FLAIR MR.
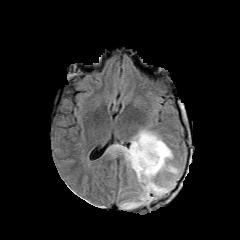
T1-weighted MR.
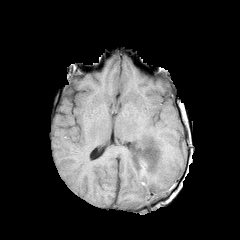
Post-contrast T1-weighted MR.
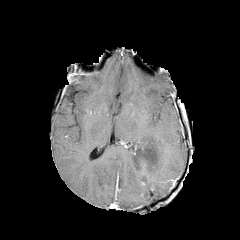
T2-weighted MRI.
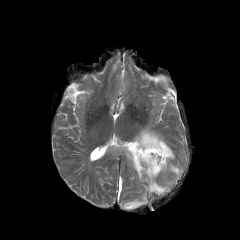
The non-enhancing tumor core is at 130,142,137,154. The edema is located at 109,127,181,209.